FLAIR MRI.
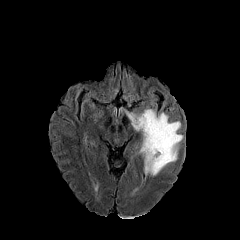
T1-weighted MR image.
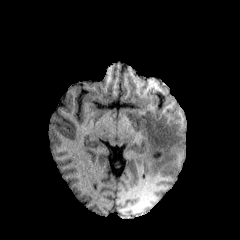
Post-contrast T1-weighted MRI.
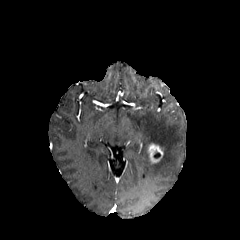
T2-weighted MR image.
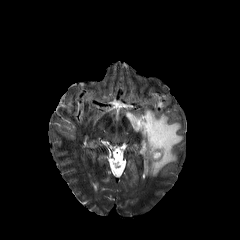
240x240 px
The edema lies within (127, 109, 182, 177). The enhancing tumor is at (147, 142, 164, 164).